Field of view 200 mm wide, 3.60 mm slice spacing; Image size 320x320
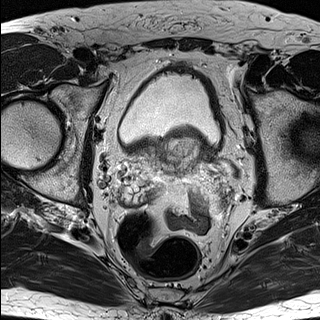
T2-weighted magnetic resonance.
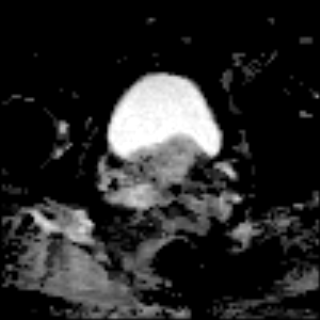
ADC magnetic resonance.
prostate_transition_zone:
  - [146, 140, 199, 171]